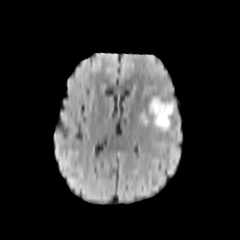
FLAIR MR image.
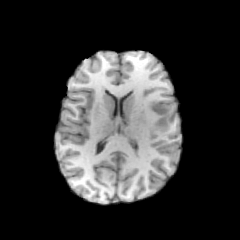
T1-weighted MR image of the same slice.
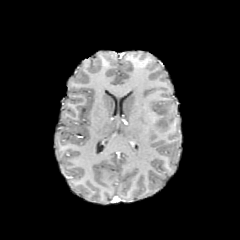
Post-contrast T1-weighted magnetic resonance.
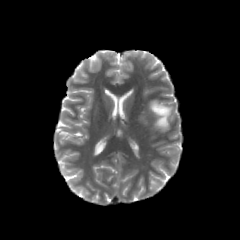
T2-weighted MR of the same slice.
Brain
<segmentation>
  <edema>(148, 103, 159, 123)</edema>
  <non-enhancing_tumor_core>(152, 100, 174, 127)</non-enhancing_tumor_core>
</segmentation>